320x320; MRI slice; Cardiac; Slice index 45
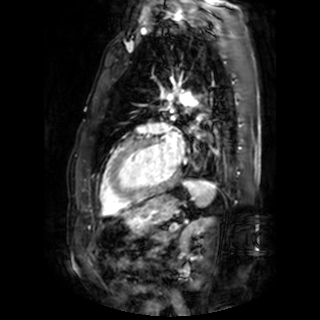
left atrium: left=164, top=137, right=183, bottom=164